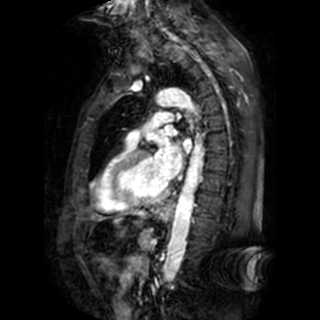

MRI

2 left atrium regions appear at l=183, t=139, r=191, b=152; l=155, t=136, r=183, b=179.